Field of view 240 mm wide, 1.00 mm slice spacing; Brain
FLAIR MR image.
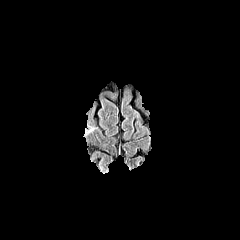
T1-weighted MR.
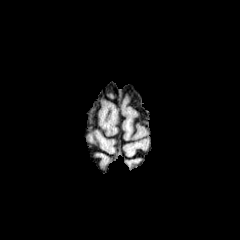
Post-contrast T1-weighted MR image.
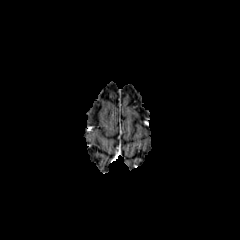
T2-weighted magnetic resonance.
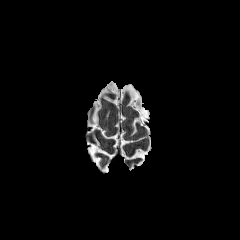
The edema is bounded by (83, 123, 95, 137).